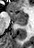
Hippocampus, MRI

• anterior hippocampus: [7,11,26,19]
• posterior hippocampus: [14,20,27,25]